FLAIR magnetic resonance.
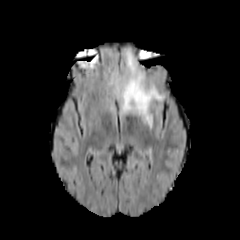
T1-weighted MRI.
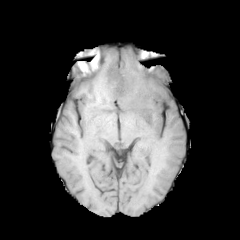
Post-contrast T1-weighted MR image.
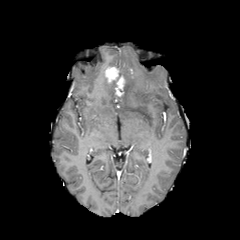
T2-weighted magnetic resonance.
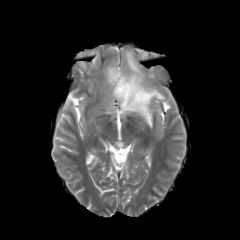
enhancing_tumor:
  - box=[104, 66, 125, 96]
edema:
  - box=[118, 49, 164, 129]